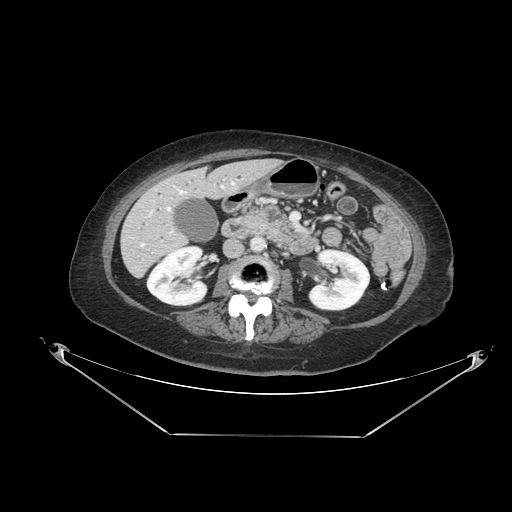

Abdomen. Computed tomography.
Pancreas at box(246, 207, 284, 240).